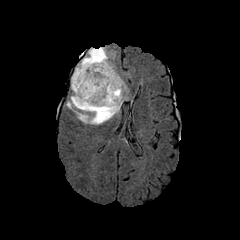
FLAIR MRI.
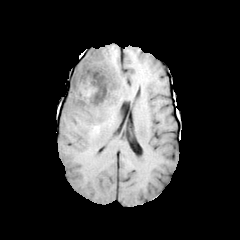
T1-weighted MRI of the same slice.
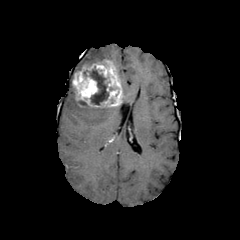
Post-contrast T1-weighted magnetic resonance.
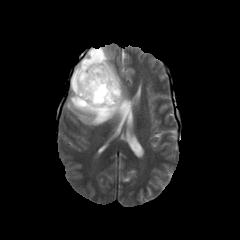
Same slice, T2-weighted MR.
Enhancing tumor: (71, 60, 122, 107).
Non-enhancing tumor core: (91, 70, 108, 104), (79, 58, 96, 66).
Edema: (84, 47, 110, 61), (66, 85, 120, 125).